CT slice. 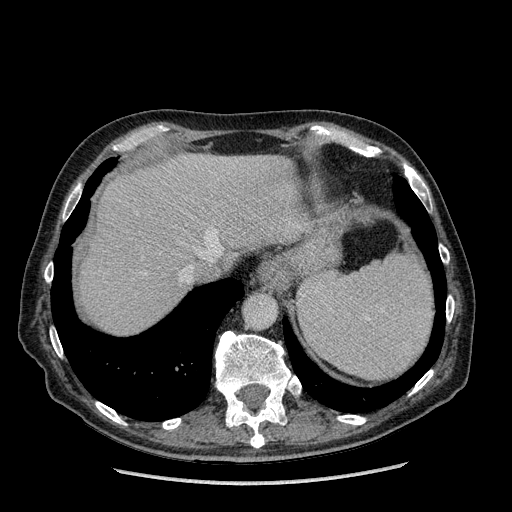 2 liver regions appear at (223, 253, 232, 264), (80, 154, 290, 335).